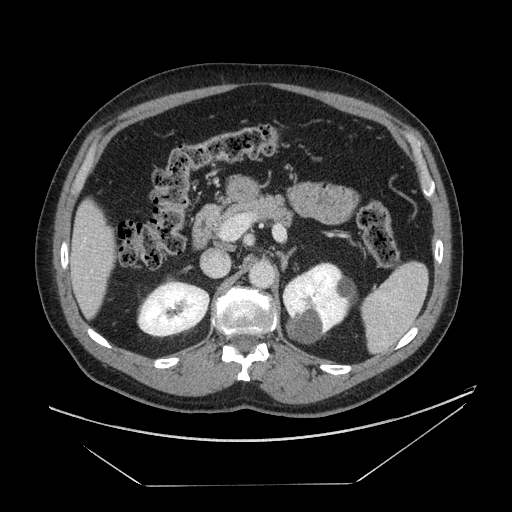 CT image
The pancreas lies within 220, 195, 293, 226.